Brain
FLAIR MR image.
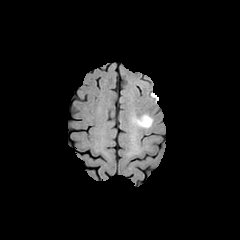
T1-weighted magnetic resonance.
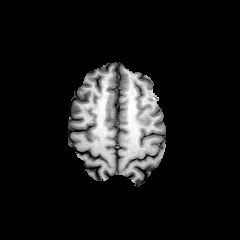
Post-contrast T1-weighted MR image.
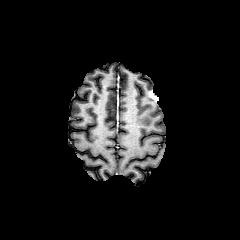
T2-weighted MR.
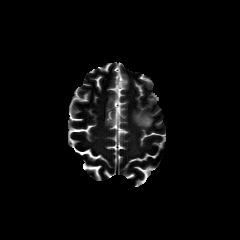
The edema is bounded by x1=133, y1=114, x2=152, y2=128.